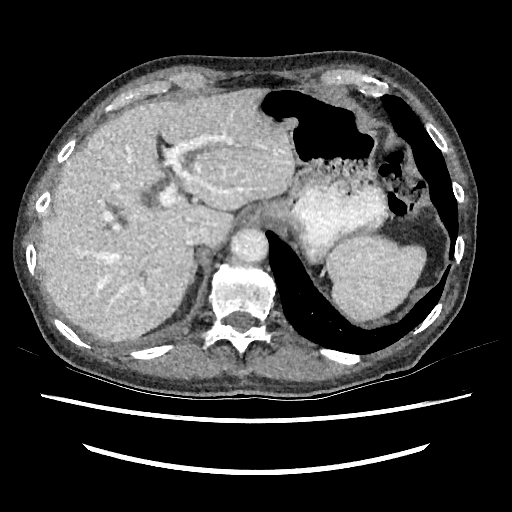

CT slice

{
  "liver": [
    "37, 89, 293, 341"
  ]
}